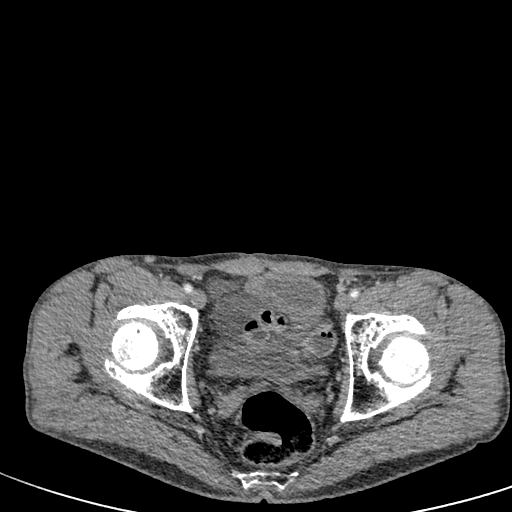 CT scan slice, Pelvis
urinary bladder: {"x1": 208, "y1": 273, "x2": 324, "y2": 390}